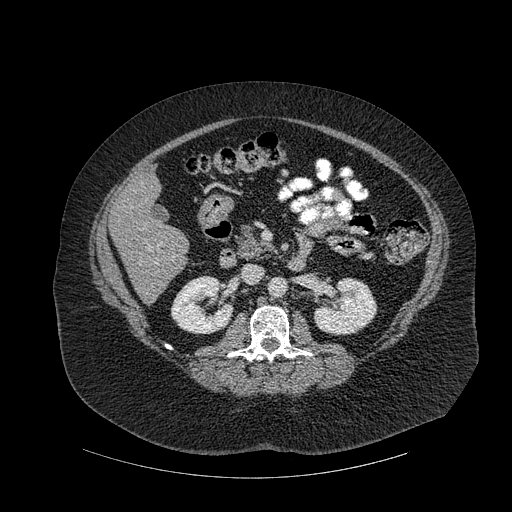 CT scan slice
liver:
  - region(109, 173, 188, 299)
kidney:
  - region(314, 279, 375, 334)
  - region(171, 276, 232, 333)
bone:
  - region(357, 190, 367, 199)
  - region(228, 306, 311, 361)